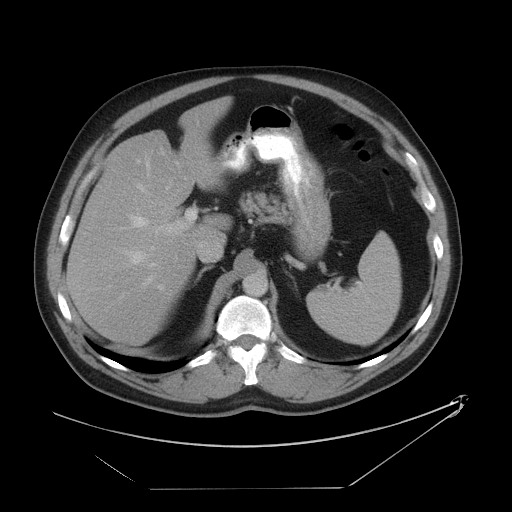
CT scan slice.

The spleen is located at [306, 234, 401, 344].